FLAIR MRI.
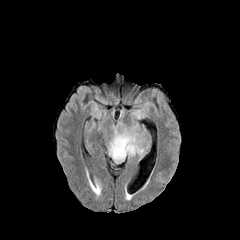
T1-weighted MR.
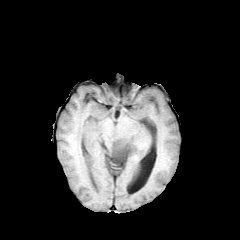
Post-contrast T1-weighted magnetic resonance.
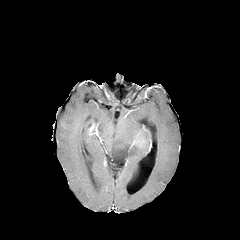
T2-weighted MR.
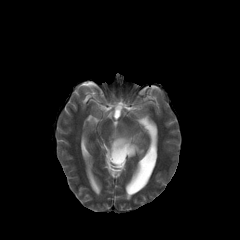
240x240
<segmentation>
  <edema>(106,120,150,164)</edema>
</segmentation>